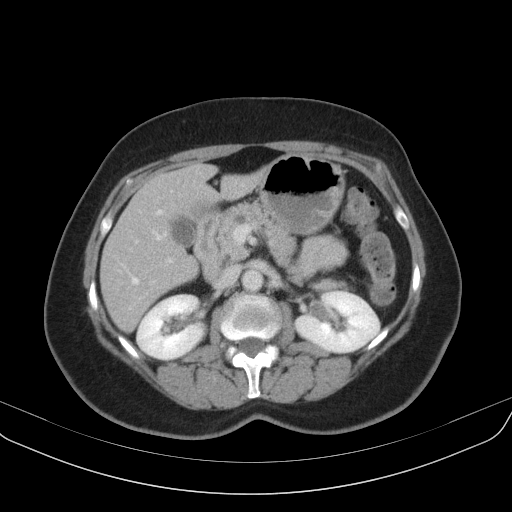 CT slice, Image size 512x512
Pancreas at (left=329, top=278, right=344, bottom=289), (left=312, top=278, right=327, bottom=289), (left=215, top=202, right=309, bottom=287).